FLAIR magnetic resonance.
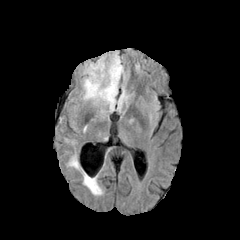
T1-weighted magnetic resonance.
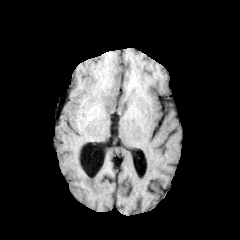
Post-contrast T1-weighted MRI.
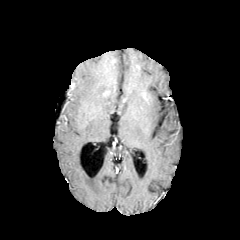
T2-weighted MRI.
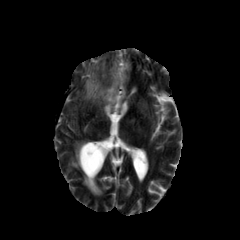
Image size 240x240
<segmentation>
  <non-enhancing_tumor_core>104 86 115 98</non-enhancing_tumor_core>
  <edema>67 148 103 195, 83 54 128 112</edema>
</segmentation>